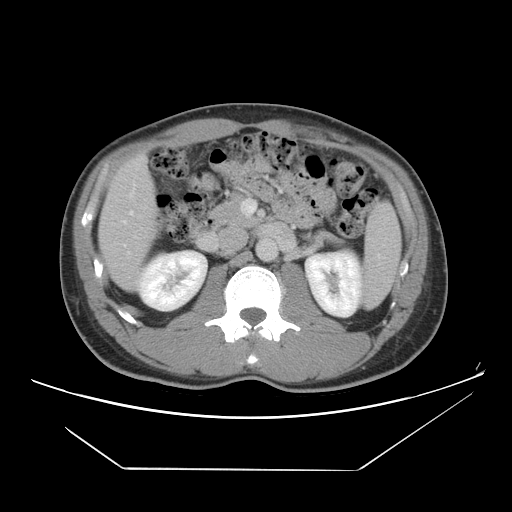 Liver, Computed tomography
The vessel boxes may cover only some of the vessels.
5 hepatic vessel regions are located at box=[122, 220, 125, 222]; box=[130, 211, 133, 214]; box=[131, 189, 134, 196]; box=[124, 244, 126, 246]; box=[127, 251, 129, 253].